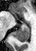

Hippocampus | MR | Image size 36x51
The posterior hippocampus is at <bbox>14, 26, 29, 43</bbox>.